CT image
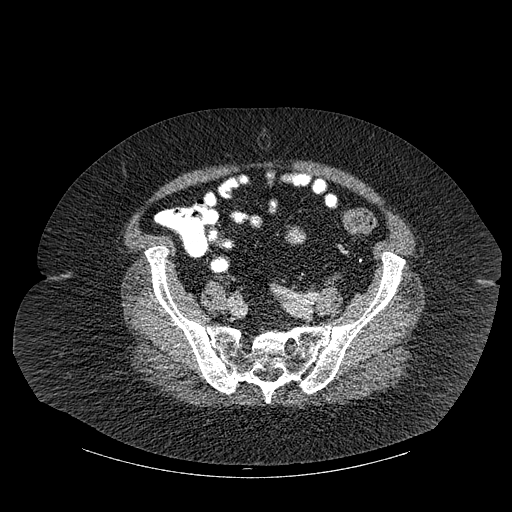 bone:
  - (145, 246, 404, 402)